Magnetic resonance | Medial temporal lobe 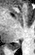
The posterior hippocampus lies within x1=10 y1=43 x2=20 y2=49.